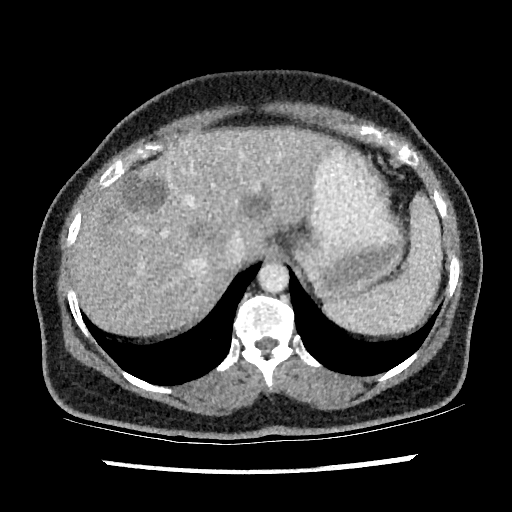 CT
liver:
  - bbox=[74, 129, 346, 334]
focal_liver_lesion:
  - bbox=[116, 173, 165, 209]
  - bbox=[241, 190, 269, 215]
  - bbox=[104, 208, 115, 222]
  - bbox=[190, 228, 202, 238]